Slice index 122. Head.
FLAIR magnetic resonance.
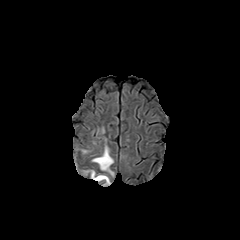
T1-weighted MRI.
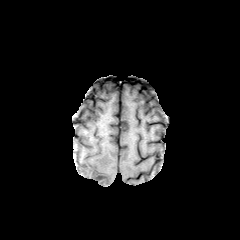
Post-contrast T1-weighted MR image.
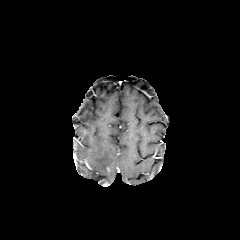
T2-weighted MR.
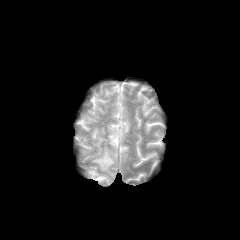
{
  "edema": [
    "[x1=84, y1=147, x2=114, y2=184]"
  ]
}